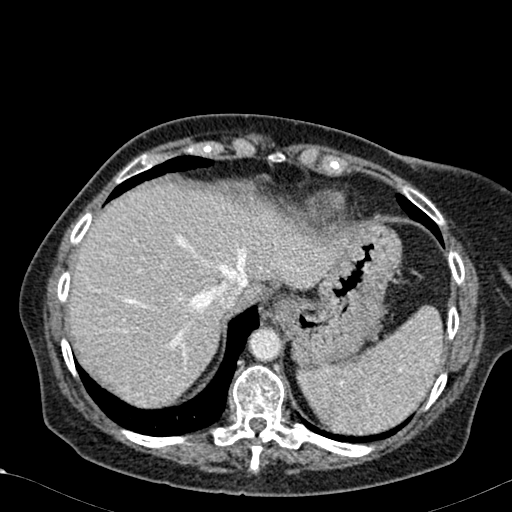 CT slice. <segmentation>
  <liver>248,284,262,297; 69,184,339,404</liver>
</segmentation>